Slice index 41, CT, Abdomen

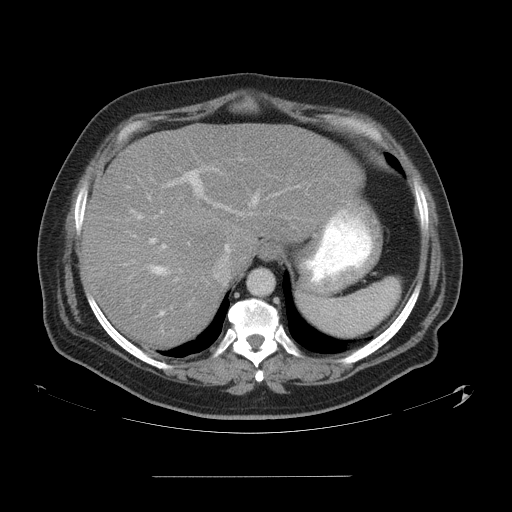
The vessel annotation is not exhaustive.
The top 15 hepatic vessel regions (of 21) are bounded by (left=131, top=209, right=135, bottom=213), (left=159, top=310, right=164, bottom=315), (left=249, top=194, right=259, bottom=206), (left=149, top=238, right=155, bottom=243), (left=132, top=235, right=135, bottom=236), (left=150, top=265, right=168, bottom=275), (left=148, top=197, right=150, bottom=199), (left=162, top=244, right=165, bottom=248), (left=272, top=193, right=279, bottom=195), (left=249, top=212, right=252, bottom=215), (left=214, top=168, right=217, bottom=170), (left=225, top=245, right=230, bottom=252), (left=138, top=214, right=142, bottom=218), (left=297, top=185, right=298, bottom=187), (left=162, top=169, right=243, bottom=215).